Slice 129/155; 240x240 px
FLAIR MR.
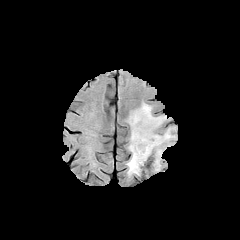
T1-weighted magnetic resonance.
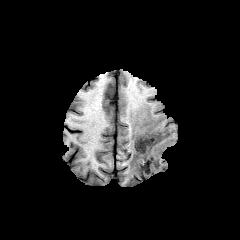
Post-contrast T1-weighted MRI.
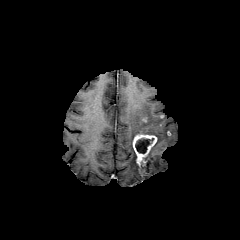
T2-weighted MR.
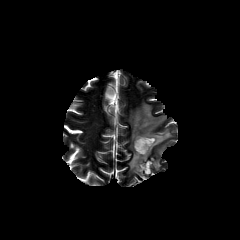
Findings:
- edema: (x1=126, y1=103, x2=172, y2=174), (x1=154, y1=159, x2=160, y2=169)
- enhancing tumor: (x1=132, y1=134, x2=157, y2=165)
- non-enhancing tumor core: (x1=135, y1=139, x2=149, y2=153)